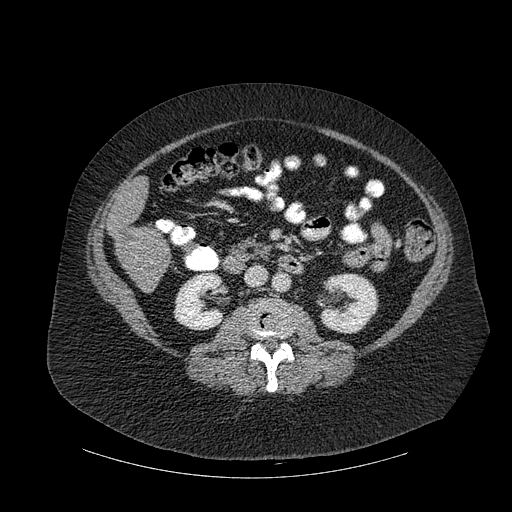

Abdomen; 512x512; CT scan slice

liver: box(108, 176, 171, 290) | kidney: box(174, 273, 222, 329); box(321, 274, 376, 332) | bone: box(251, 343, 293, 391); box(247, 301, 296, 338)